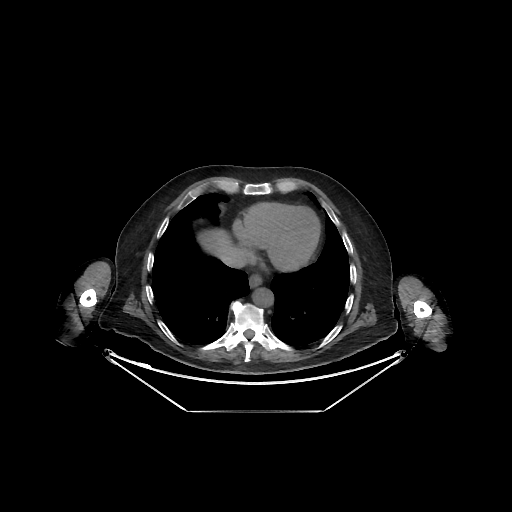

Liver | Computed tomography
Liver = [200,230,246,265].